Field of view 240x240 mm. Slice 107 of 155. Brain.
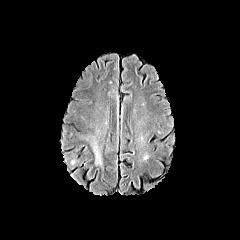
FLAIR magnetic resonance.
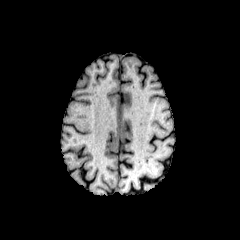
Same slice, T1-weighted magnetic resonance.
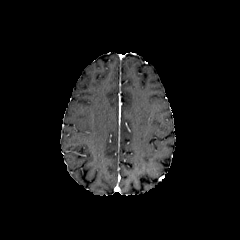
Post-contrast T1-weighted MR image.
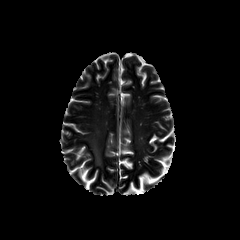
T2-weighted magnetic resonance of the same slice.
Edema = x1=92 y1=144 x2=101 y2=164.